Head; Slice 116 of 155; 240x240
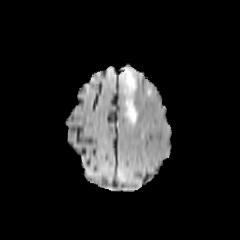
FLAIR magnetic resonance.
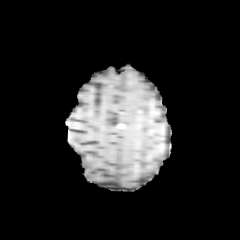
T1-weighted MR of the same slice.
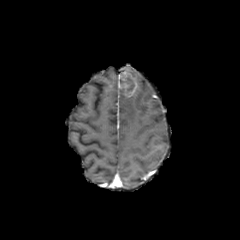
Post-contrast T1-weighted MR.
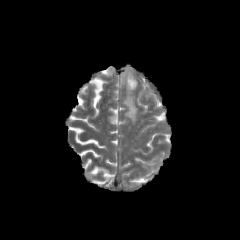
T2-weighted MRI.
Annotated regions:
* enhancing tumor: 119,69,137,96
* edema: 125,93,138,122
* non-enhancing tumor core: 126,77,134,91